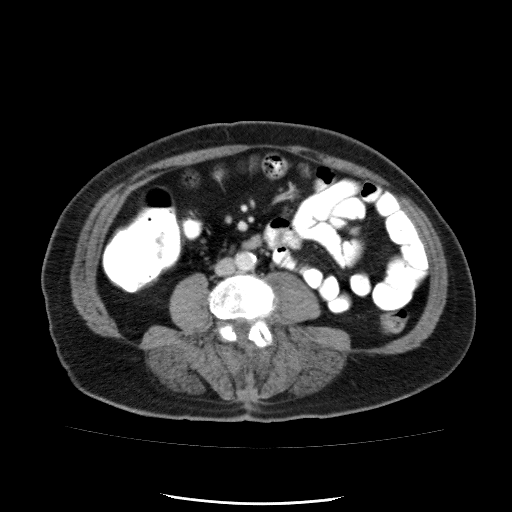 CT slice. The colon tumor lies within (x1=156, y1=232, x2=164, y2=258).